Liver. Image width 382 mm. Slice 415/722. Computed tomography. 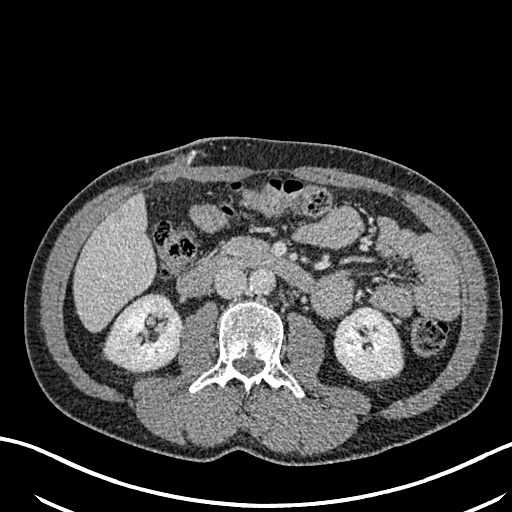
The liver appears at x1=74, y1=194, x2=153, y2=329. The liver lesion lies within x1=114, y1=210, x2=126, y2=222. 2 kidney regions appear at x1=107, y1=295, x2=181, y2=370; x1=335, y1=308, x2=401, y2=379.